Image size 240x240
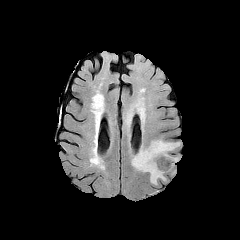
FLAIR MR.
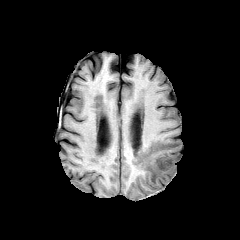
Same slice, T1-weighted magnetic resonance.
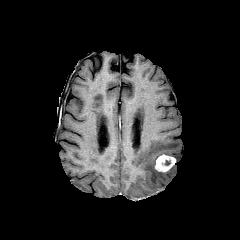
Post-contrast T1-weighted MRI of the same slice.
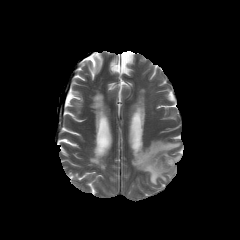
T2-weighted magnetic resonance.
edema:
  - (131, 140, 179, 184)
enhancing_tumor:
  - (154, 154, 175, 173)